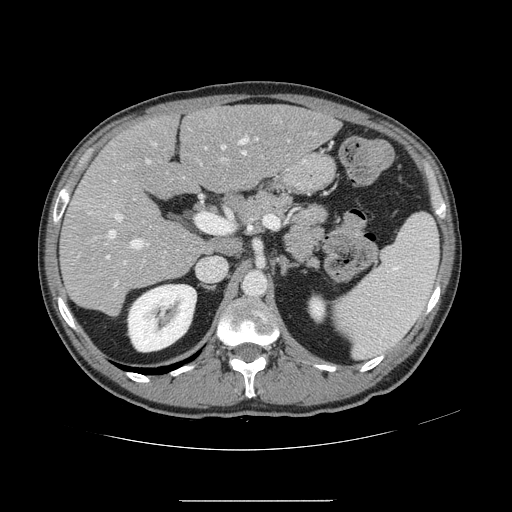

CT slice; Abdomen

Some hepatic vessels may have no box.
Hepatic vessel — box(130, 239, 143, 248); box(113, 180, 115, 181); box(222, 145, 224, 148); box(114, 281, 118, 286); box(106, 256, 109, 258); box(146, 160, 149, 162); box(150, 141, 156, 145); box(222, 158, 224, 159); box(255, 138, 256, 139); box(94, 237, 97, 238); box(240, 136, 248, 143); box(243, 151, 245, 154); box(107, 230, 115, 238); box(197, 213, 203, 228); box(115, 213, 123, 220).